Field of view 240 mm wide, 1.00 mm slice spacing | 240x240
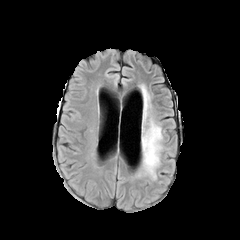
FLAIR MR image.
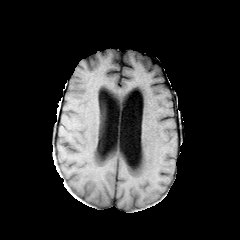
T1-weighted MRI of the same slice.
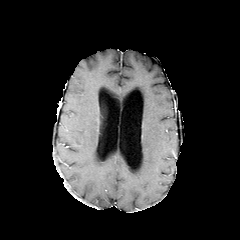
Same slice, post-contrast T1-weighted MR image.
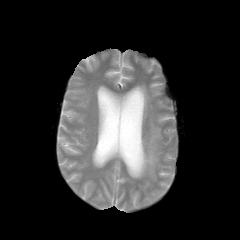
T2-weighted MR image.
The edema is bounded by bbox=[136, 84, 162, 179].